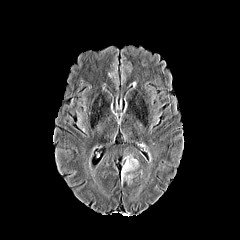
FLAIR magnetic resonance.
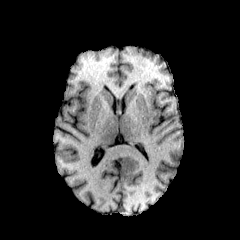
T1-weighted MR.
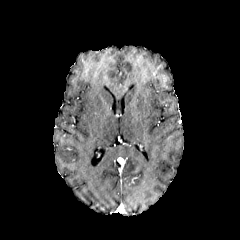
Post-contrast T1-weighted MR image of the same slice.
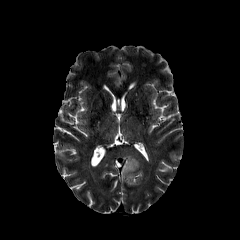
T2-weighted magnetic resonance.
Head. 240x240.
<segmentation>
  <edema>[120, 155, 139, 184]</edema>
</segmentation>